Slice index 111, Brain
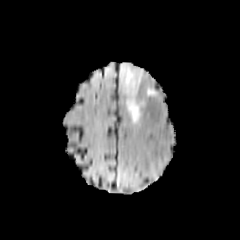
FLAIR magnetic resonance.
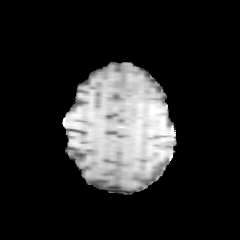
T1-weighted MR of the same slice.
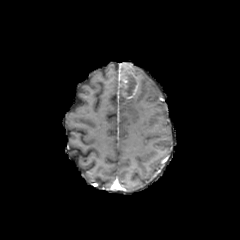
Post-contrast T1-weighted magnetic resonance of the same slice.
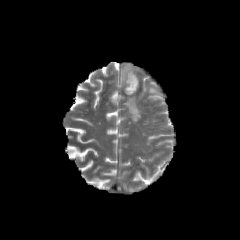
T2-weighted magnetic resonance of the same slice.
edema: [125,89,141,121], [147,88,155,95], [134,66,141,82] | enhancing tumor: [120,63,139,98] | non-enhancing tumor core: [120,74,137,96]